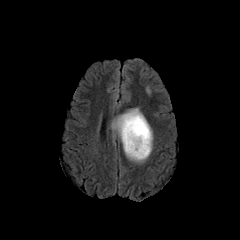
FLAIR MR.
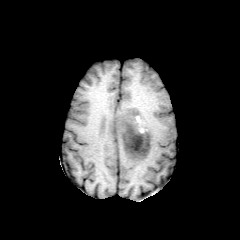
Same slice, T1-weighted MR.
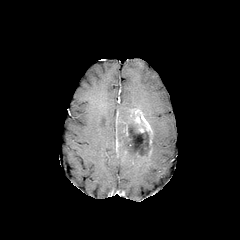
Post-contrast T1-weighted MR.
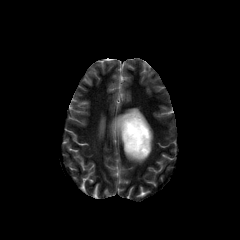
T2-weighted MR image of the same slice.
Head.
The enhancing tumor appears at (122, 109, 151, 138). The non-enhancing tumor core lies within (122, 122, 150, 157). The edema appears at (110, 109, 153, 163).